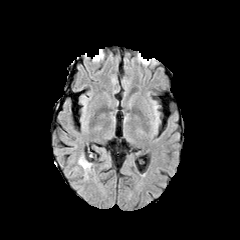
FLAIR MRI.
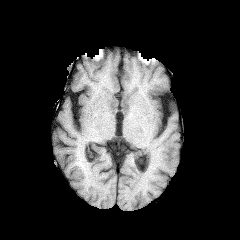
T1-weighted magnetic resonance.
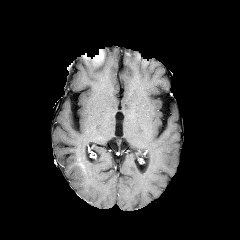
Post-contrast T1-weighted MRI of the same slice.
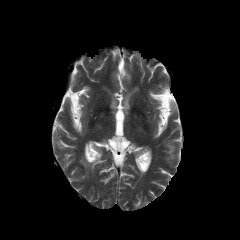
T2-weighted MR.
240x240 px
Annotated regions:
* edema: box=[78, 156, 93, 177]